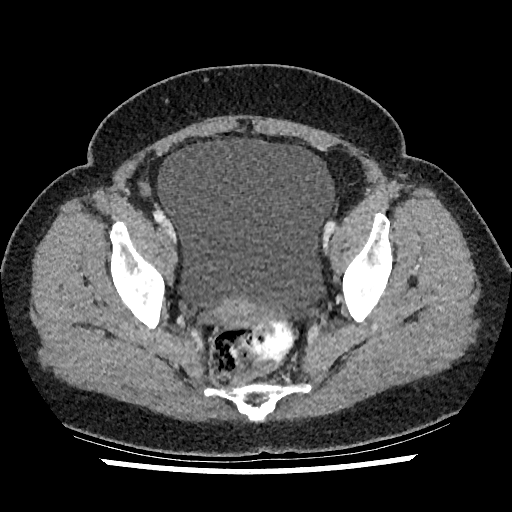 Computed tomography. Lower abdomen. 512x512 px.
urinary_bladder:
  - <bbox>158, 137, 334, 320</bbox>